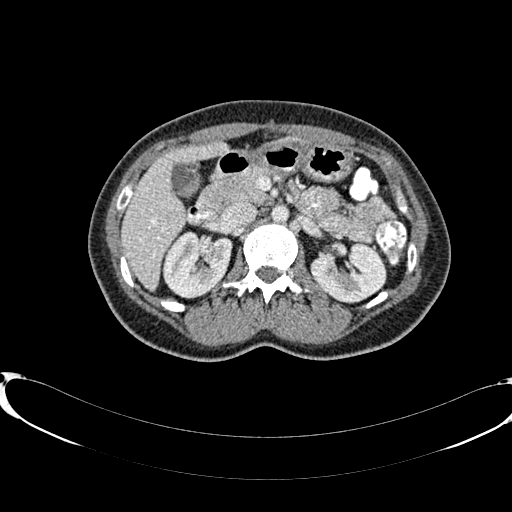
CT image, Liver

<segmentation>
  <kidney><box>312,245,384,301</box>, <box>165,234,230,296</box></kidney>
  <liver><box>268,138,297,145</box>, <box>121,143,226,289</box></liver>
</segmentation>